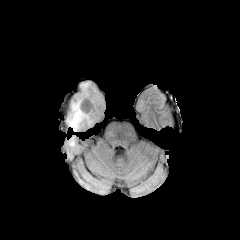
FLAIR MRI.
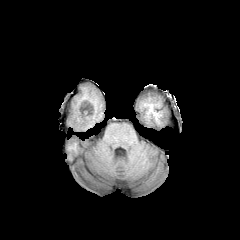
T1-weighted MR image of the same slice.
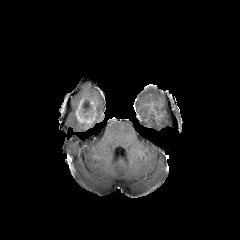
Same slice, post-contrast T1-weighted MRI.
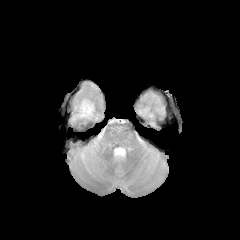
T2-weighted magnetic resonance.
Head
{
  "enhancing_tumor": [
    "(76,108,82,120)"
  ],
  "edema": [
    "(69,99,93,128)"
  ]
}